FLAIR MRI.
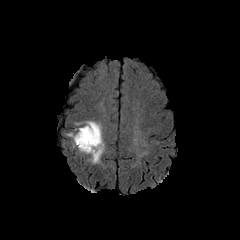
T1-weighted MR.
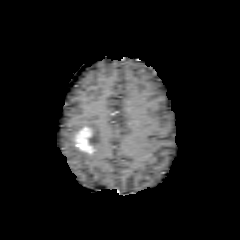
Post-contrast T1-weighted magnetic resonance.
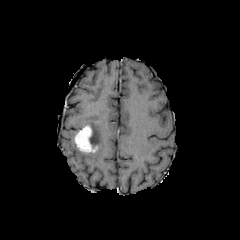
T2-weighted MR.
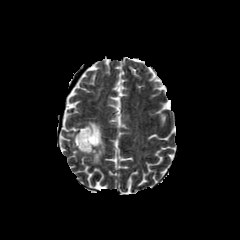
Enhancing tumor: bounding box (74,124,97,152).
Non-enhancing tumor core: bounding box (89,127,94,146).
Edema: bounding box (67,131,78,149), (83,121,104,163).